Computed tomography | Slice index 408

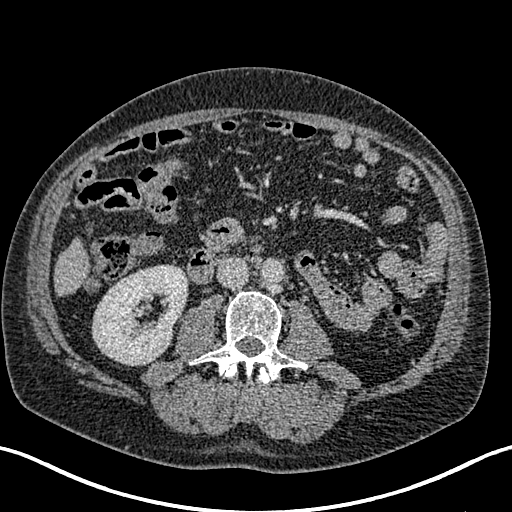
The kidney appears at 92:265:187:364. The liver lies within 55:240:87:295.